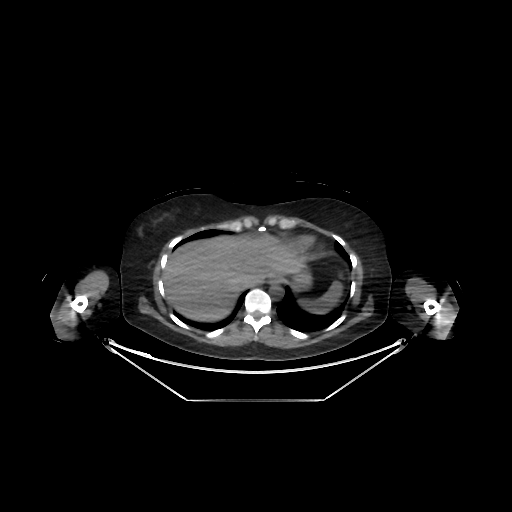

512x512 px | CT scan slice
{
  "liver": [
    "x1=162, y1=232, x2=310, y2=321"
  ]
}